CT slice. Slice 108 of 144. Abdomen.
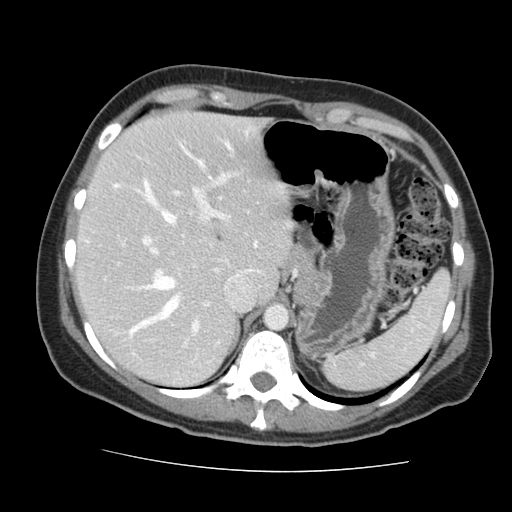
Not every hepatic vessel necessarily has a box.
13 hepatic vessel regions are bounded by box=[151, 249, 156, 253]; box=[129, 297, 177, 335]; box=[193, 188, 228, 218]; box=[196, 160, 202, 165]; box=[146, 271, 174, 289]; box=[227, 144, 230, 148]; box=[143, 237, 149, 244]; box=[205, 304, 207, 305]; box=[217, 175, 226, 183]; box=[192, 322, 197, 332]; box=[181, 147, 187, 153]; box=[209, 177, 210, 179]; box=[254, 244, 255, 246].